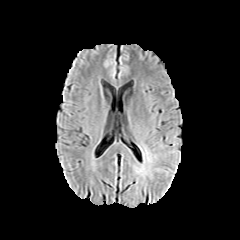
FLAIR MRI.
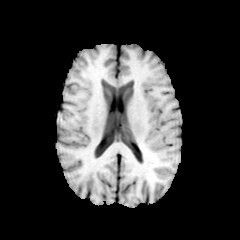
T1-weighted MR.
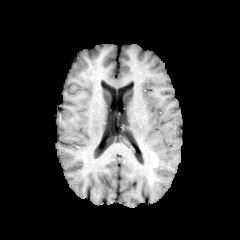
Post-contrast T1-weighted MR image of the same slice.
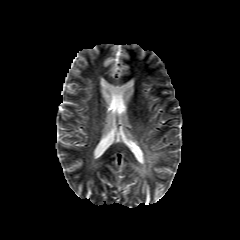
T2-weighted MR image of the same slice.
Findings:
- edema: (left=142, top=150, right=149, bottom=163)